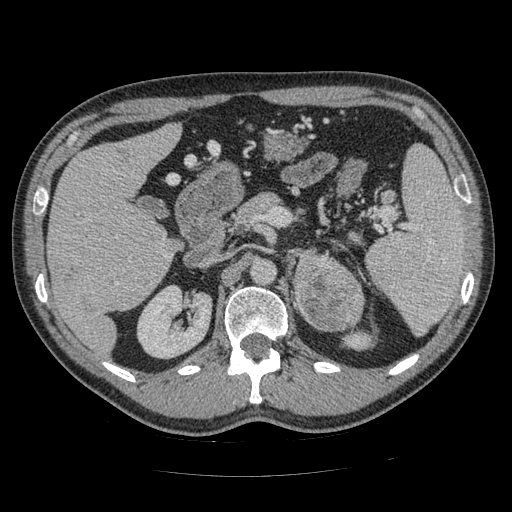
CT slice. Abdomen. - pancreas: x1=239, y1=194, x2=277, y2=219; x1=296, y1=252, x2=351, y2=329
- pancreatic tumor: x1=297, y1=253, x2=363, y2=329